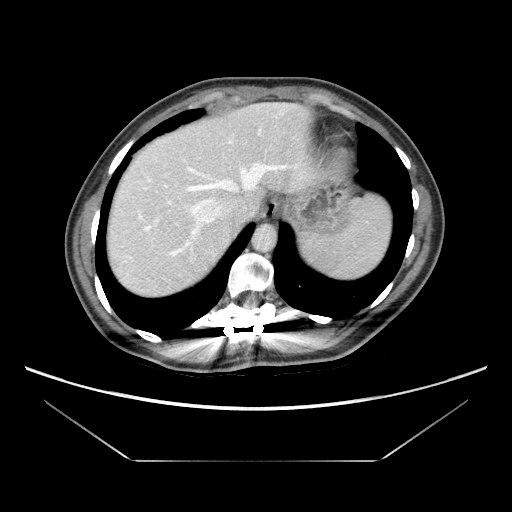
Liver, CT slice

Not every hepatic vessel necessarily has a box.
Hepatic vessel = 184, 162, 291, 192; 165, 185, 167, 186; 168, 197, 232, 256; 181, 158, 185, 162.